CT slice | Slice 64 of 143

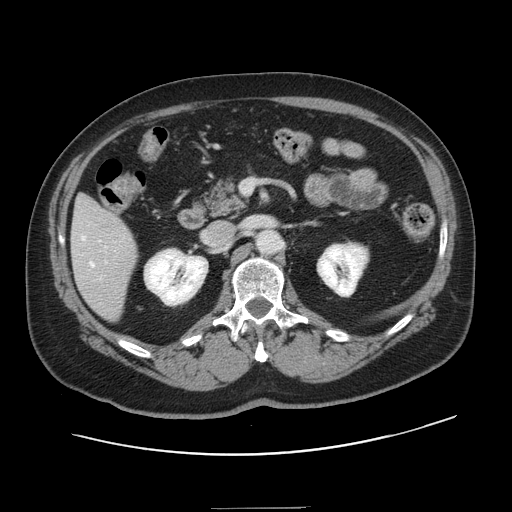 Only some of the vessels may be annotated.
hepatic vessel: [90, 262, 93, 265], [82, 236, 85, 240]